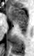 MRI | Hippocampus

Posterior hippocampus = bbox(16, 23, 27, 34).
Anterior hippocampus = bbox(9, 6, 27, 22).